FLAIR MR.
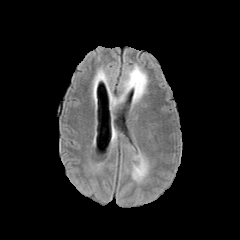
T1-weighted MR image.
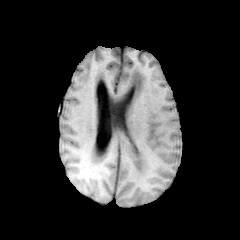
Post-contrast T1-weighted MR.
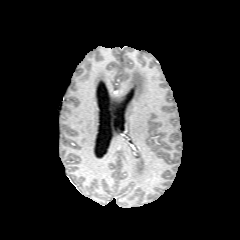
T2-weighted MR image.
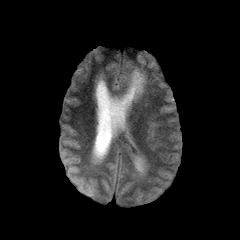
Head
Edema at 111:130:120:146, 110:64:147:109, 124:146:148:181.